240x240 | Brain | Field of view 240 mm wide, 1.00 mm slice spacing
FLAIR MR image.
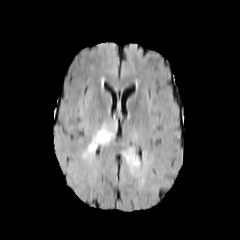
T1-weighted MR.
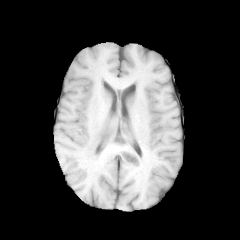
Post-contrast T1-weighted MR.
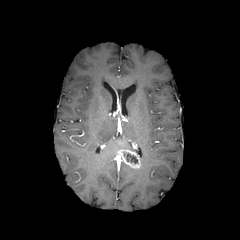
T2-weighted magnetic resonance.
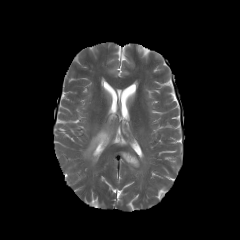
Findings:
* edema: x1=83, y1=123, x2=113, y2=162
* non-enhancing tumor core: x1=123, y1=151, x2=138, y2=164
* enhancing tumor: x1=118, y1=149, x2=140, y2=168